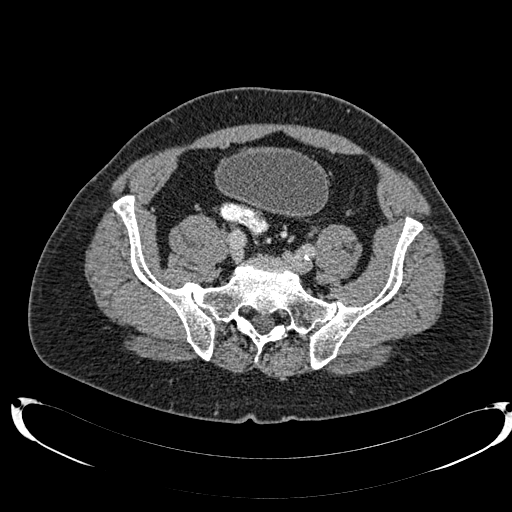

CT slice

The urinary bladder is located at [x1=217, y1=148, x2=328, y2=214].